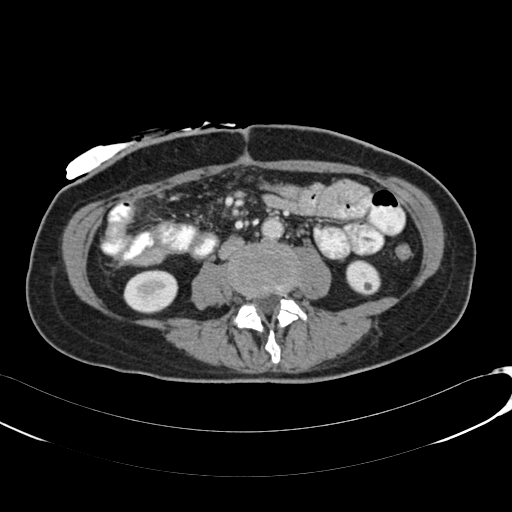 CT scan slice

Kidney — bbox=[347, 262, 378, 292]; bbox=[125, 271, 176, 311].